FLAIR magnetic resonance.
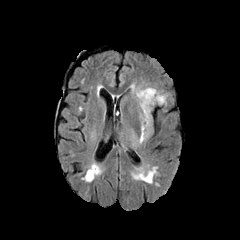
T1-weighted MR.
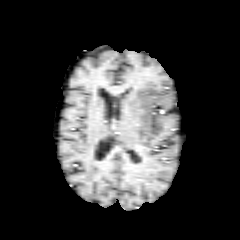
Post-contrast T1-weighted MRI.
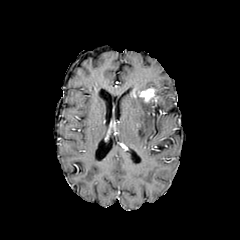
T2-weighted MR.
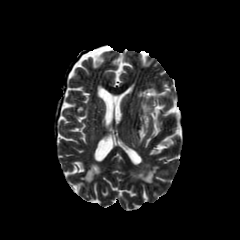
Brain.
Annotated regions:
- enhancing tumor: [x1=141, y1=89, x2=154, y2=100]
- edema: [x1=135, y1=87, x2=167, y2=143]